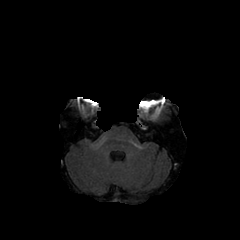
FLAIR MR.
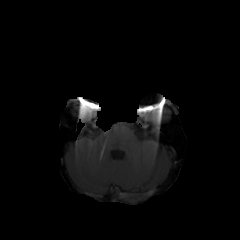
T1-weighted MR image.
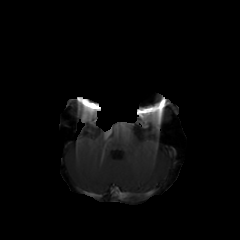
Same slice, post-contrast T1-weighted MRI.
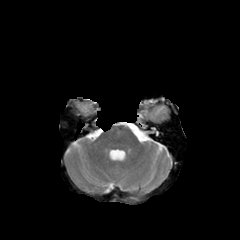
T2-weighted magnetic resonance of the same slice.
Brain
non-enhancing tumor core: box(138, 100, 161, 120)